Slice index 26; MRI; Medial temporal lobe

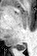 The posterior hippocampus is at (left=17, top=45, right=26, bottom=49).